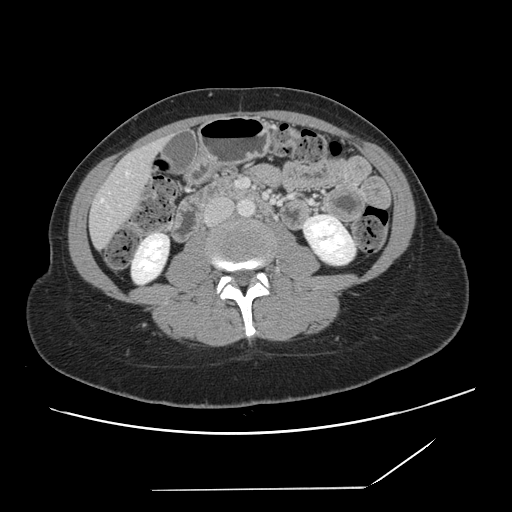

CT.
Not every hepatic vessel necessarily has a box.
Hepatic vessel = <box>101,199,103,202</box>, <box>126,172,129,175</box>.